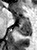
37x50 px. Medial temporal lobe. MR. The posterior hippocampus is at left=15, top=24, right=31, bottom=36. 2 anterior hippocampus regions appear at left=19, top=15, right=29, bottom=23; left=14, top=14, right=16, bottom=20.